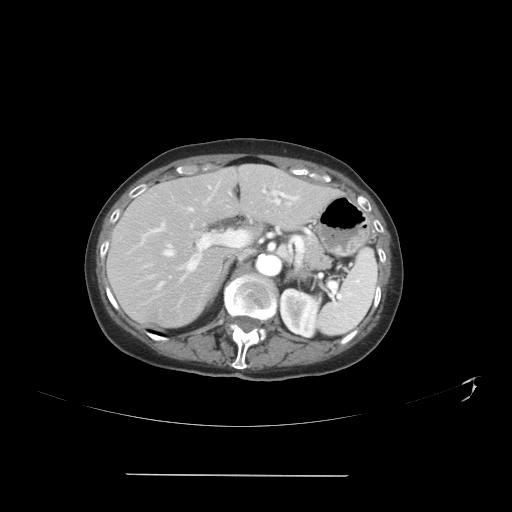
Computed tomography; Abdomen
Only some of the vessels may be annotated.
hepatic_vessel:
  - (270, 190, 298, 204)
  - (204, 197, 210, 203)
  - (188, 207, 192, 210)
  - (180, 275, 185, 281)
  - (141, 222, 164, 243)
  - (164, 244, 172, 255)
  - (208, 186, 210, 187)
  - (262, 188, 265, 192)
  - (181, 250, 201, 270)
  - (190, 224, 192, 226)